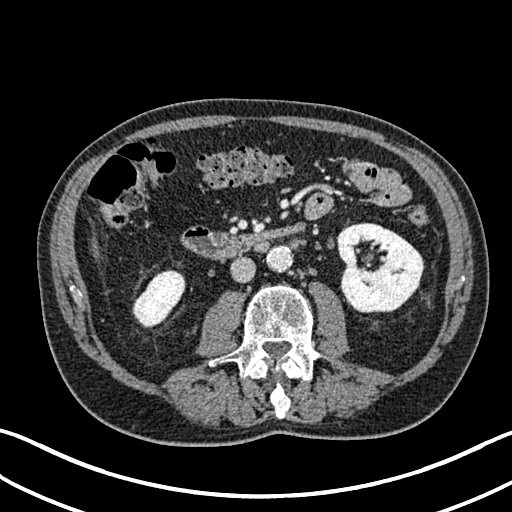
CT image
Kidney = {"x1": 134, "y1": 271, "x2": 184, "y2": 325}, {"x1": 338, "y1": 224, "x2": 422, "y2": 311}.
Liver = {"x1": 92, "y1": 239, "x2": 98, "y2": 257}.